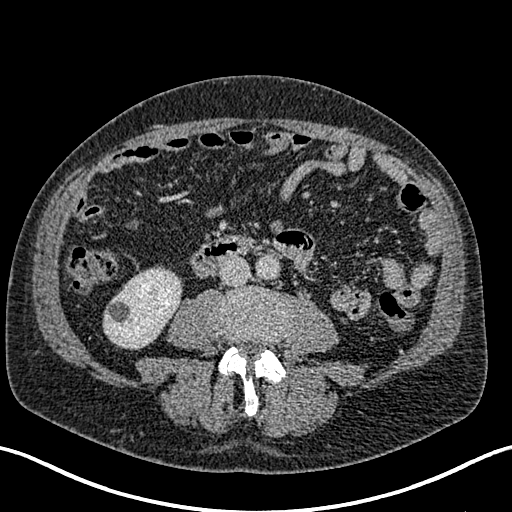 Image size 512x512 | CT
Kidney = (103, 269, 180, 347).